Head, 240x240, Slice 61 of 155, Field of view 240 mm wide, 1.00 mm slice spacing
FLAIR magnetic resonance.
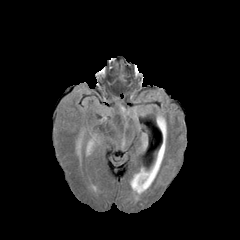
T1-weighted MRI.
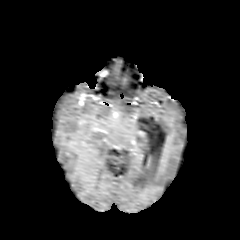
Post-contrast T1-weighted MRI.
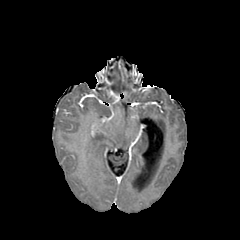
T2-weighted MRI.
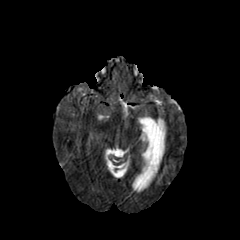
The edema lies within 87, 134, 98, 153.